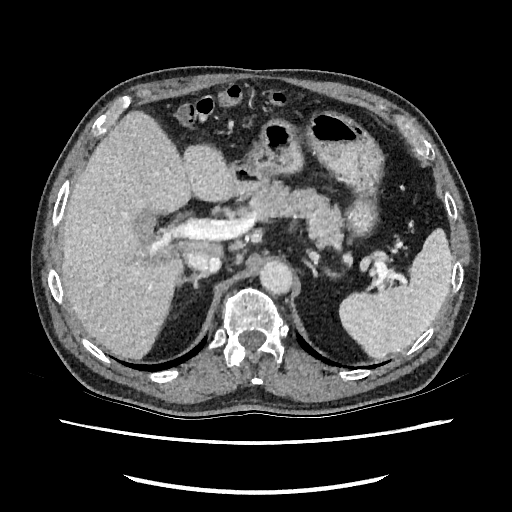
CT. 512x512 px. Abdomen.

liver: [63,113,232,358], [182,241,220,253] | hepatic lesion: [150,243,181,259], [135,211,159,246]